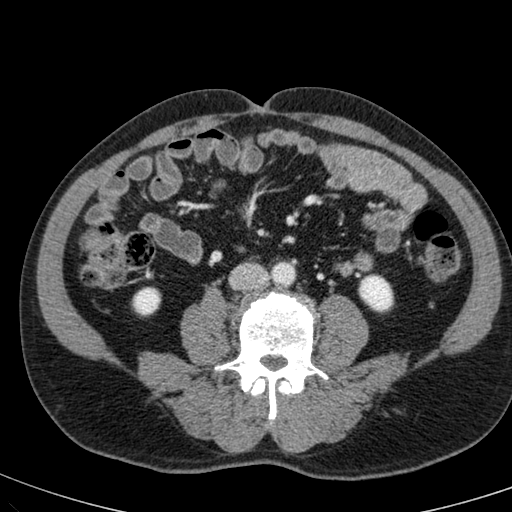 CT scan slice | Image size 512x512

<segmentation>
  <kidney><bbox>135, 289, 158, 313</bbox>, <bbox>361, 276, 391, 309</bbox></kidney>
</segmentation>